FLAIR MR.
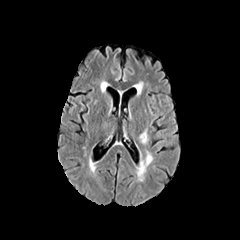
T1-weighted MR image.
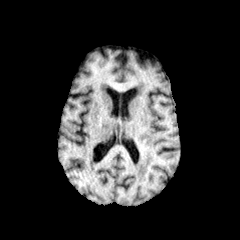
Post-contrast T1-weighted MRI.
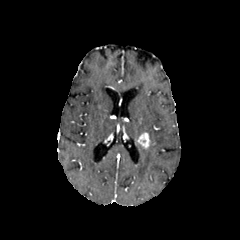
T2-weighted magnetic resonance.
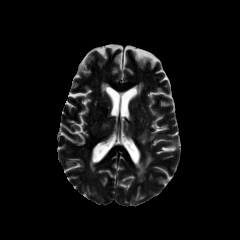
Edema at (135,150,153,181).
Enhancing tumor at (137,131,151,149).